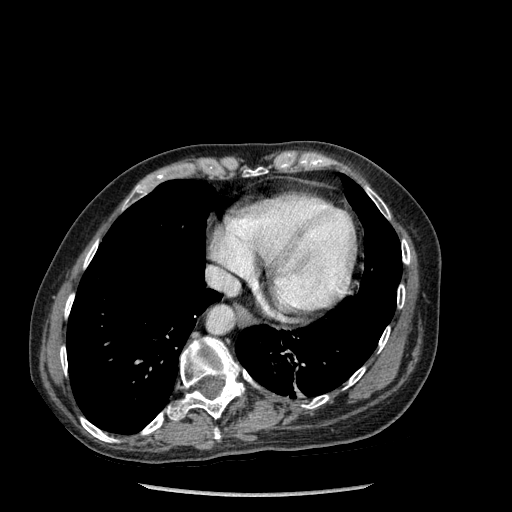 CT; 512x512; Chest

bone:
  - 364:186:390:219
  - 80:417:118:442
  - 83:240:98:268
  - 344:367:365:389
  - 242:369:257:386
  - 141:337:244:434
  - 378:326:390:352
  - 244:167:267:176
  - 302:395:328:408
  - 60:346:67:375
  - 401:239:410:264
  - 397:284:405:308
  - 64:294:74:317
  - 123:185:146:209
  - 214:428:220:439
lung:
  - 235:175:401:398
  - 66:179:221:434